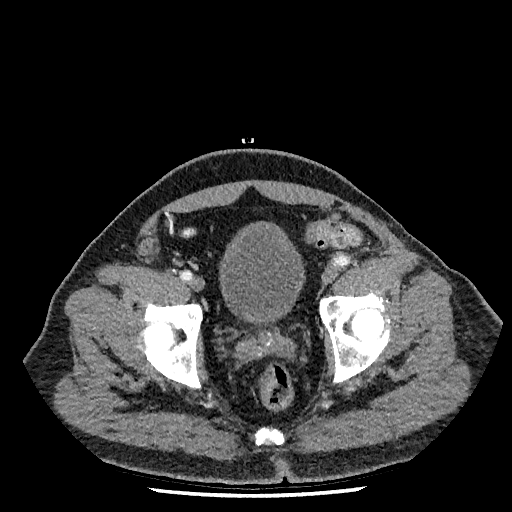 Computed tomography, Lower abdomen

The urinary bladder is bounded by 219:221:305:324.